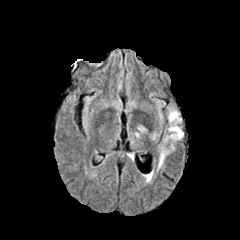
FLAIR MR image.
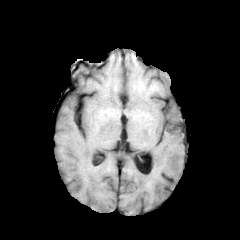
T1-weighted MR.
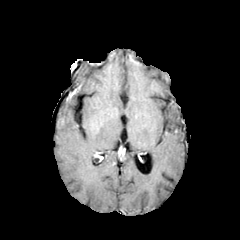
Same slice, post-contrast T1-weighted MRI.
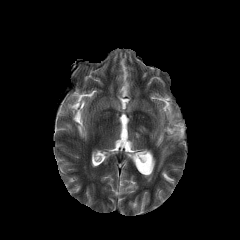
T2-weighted MR image.
Head
Findings:
- edema: bbox=[158, 144, 167, 166]; bbox=[163, 106, 183, 143]